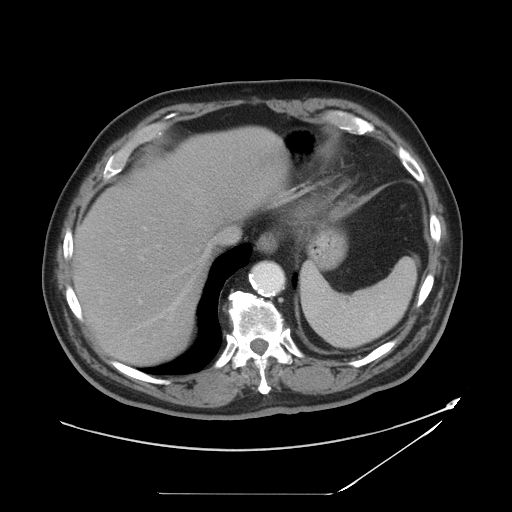 512x512. CT image.
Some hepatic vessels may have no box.
9 hepatic vessel regions are located at [142,226,146,229], [121,249,123,250], [137,239,138,241], [140,257,143,259], [206,244,210,253], [157,245,159,247], [110,277,112,279], [131,287,188,330], [138,296,141,303].